FLAIR MR.
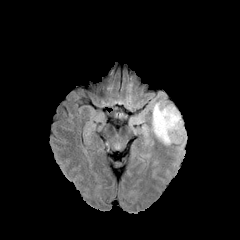
T1-weighted magnetic resonance.
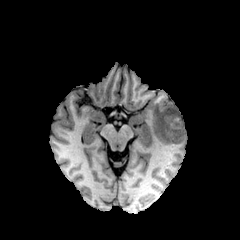
Post-contrast T1-weighted MR.
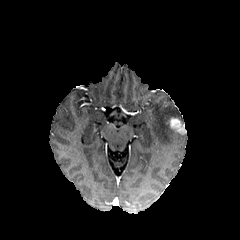
T2-weighted MRI.
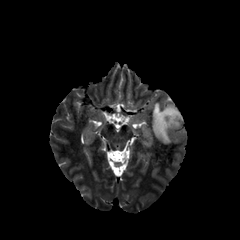
Enhancing tumor = box(166, 117, 184, 133).
Edema = box(152, 102, 180, 144).